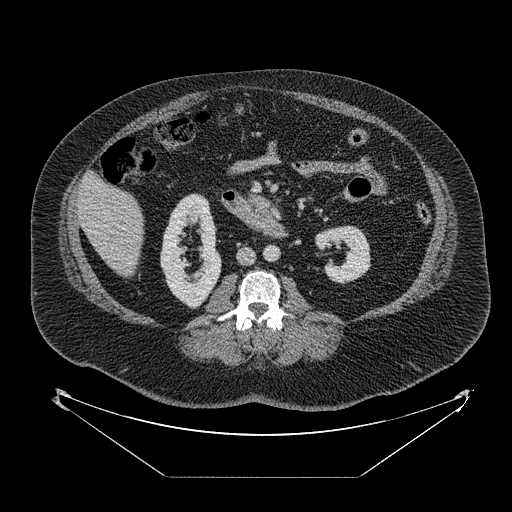

CT image
The pancreas is located at <box>244,194,278,219</box>.